Hippocampus, Field of view 38x50 mm, MRI slice, Slice 8 of 39, 38x50 px
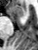

The anterior hippocampus is at rect(7, 5, 22, 19).